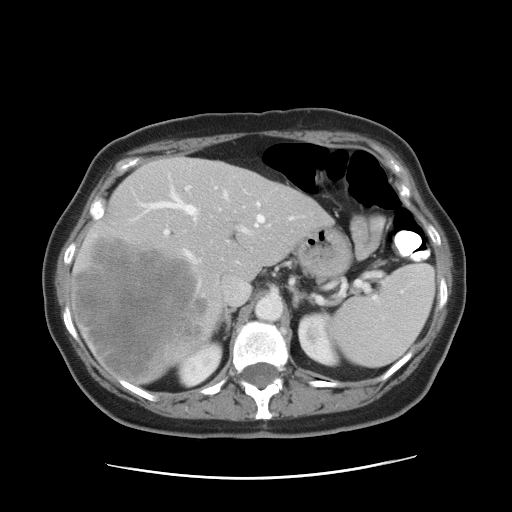
CT scan slice

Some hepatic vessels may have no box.
<segmentation>
  <liver_tumor>box=[74, 235, 210, 378]</liver_tumor>
  <hepatic_vessel>box=[255, 215, 264, 226]; box=[184, 251, 199, 262]; box=[238, 226, 250, 233]; box=[290, 217, 294, 219]; box=[223, 191, 227, 198]; box=[257, 202, 259, 206]; box=[222, 277, 249, 304]; box=[165, 230, 168, 234]; box=[138, 189, 196, 219]; box=[186, 186, 190, 190]</hepatic_vessel>
</segmentation>